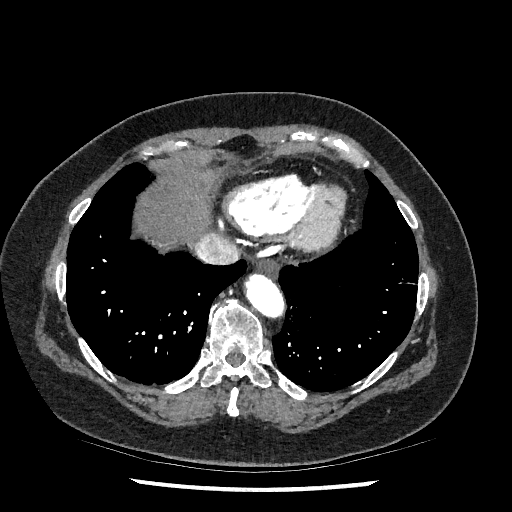 CT scan slice. 512x512. The liver is located at 136:171:212:241.